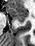
Hippocampus; MRI slice

Posterior hippocampus = box=[19, 21, 23, 23].
Anterior hippocampus = box=[6, 6, 28, 20].